Image size 512x512 | CT slice 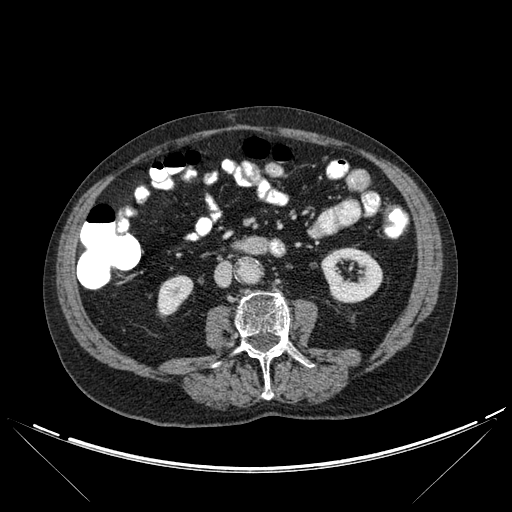
Segmented structures:
• bone: (235, 292, 289, 399)
• kidney: (322, 248, 382, 302), (158, 276, 192, 314)